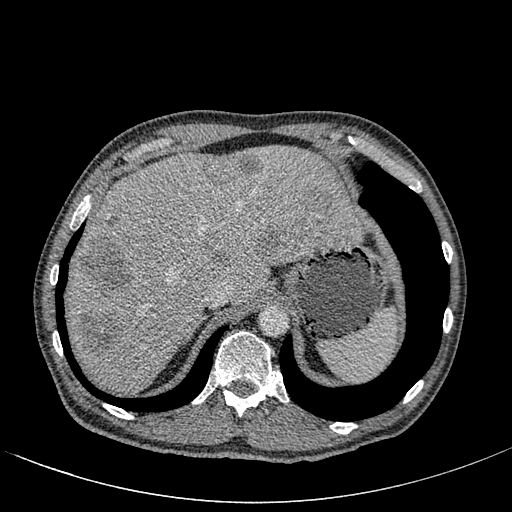
512x512 | Computed tomography | Abdomen
The liver is bounded by <bbox>68, 146, 364, 393</bbox>. 7 hepatic lesion regions appear at <bbox>109, 216, 118, 224</bbox>, <bbox>79, 311, 122, 353</bbox>, <bbox>258, 230, 281, 250</bbox>, <bbox>212, 243, 228, 264</bbox>, <bbox>206, 152, 260, 187</bbox>, <bbox>82, 239, 131, 293</bbox>, <bbox>310, 190, 331, 211</bbox>.